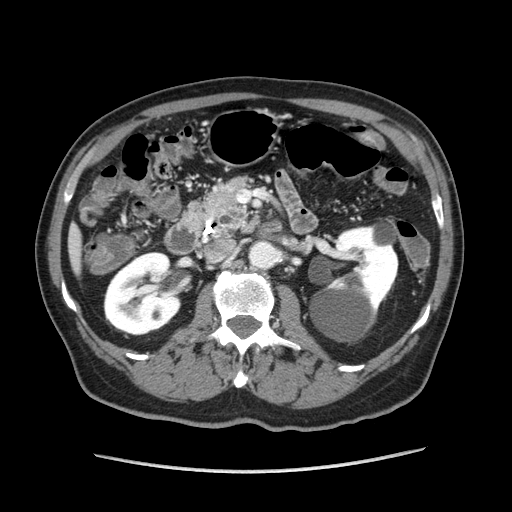

CT image; Image size 512x512
• pancreas: [199,176,248,234]